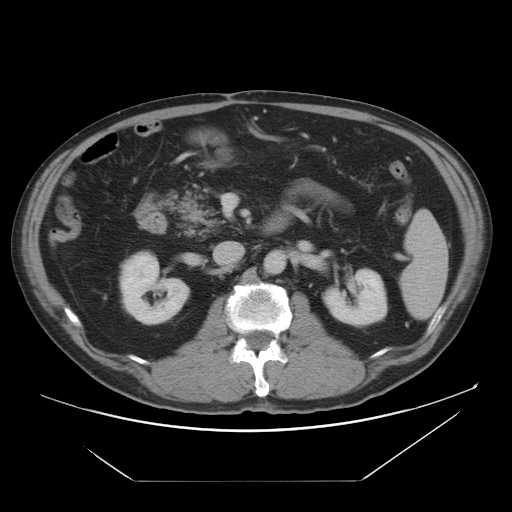
CT scan slice
{
  "kidney": [
    "<box>122,255,187,323</box>",
    "<box>326,270,386,323</box>"
  ],
  "liver": [
    "<box>60,220,77,241</box>"
  ]
}